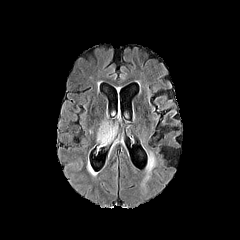
FLAIR MR.
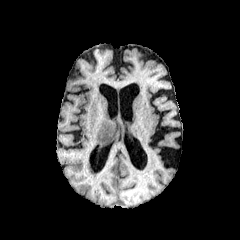
Same slice, T1-weighted magnetic resonance.
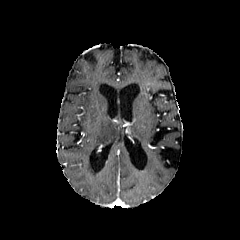
Same slice, post-contrast T1-weighted MR.
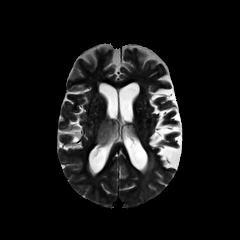
Same slice, T2-weighted magnetic resonance.
Brain
Edema: bounding box bbox(96, 122, 117, 145); bbox(86, 159, 96, 176).